Computed tomography.
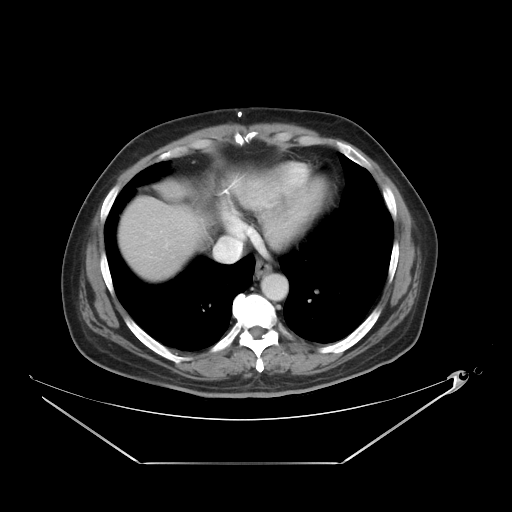
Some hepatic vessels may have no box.
Hepatic vessel — (x1=218, y1=244, x2=226, y2=246).